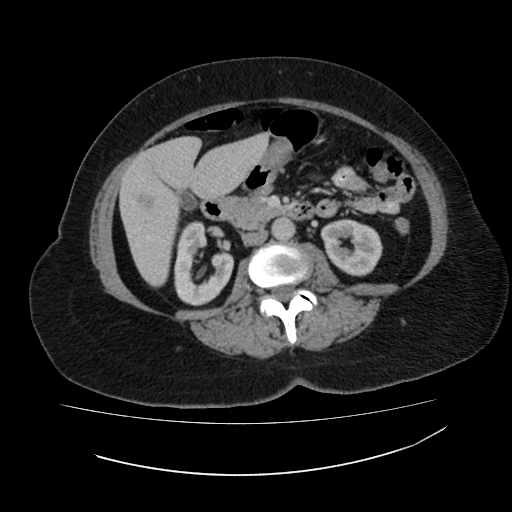 Image size 512x512. CT. kidney:
  - l=322, t=220, r=381, b=275
  - l=174, t=222, r=232, b=304
liver:
  - l=120, t=133, r=267, b=285
liver_lesion:
  - l=130, t=190, r=155, b=213